CT scan slice. Slice 315 of 630. 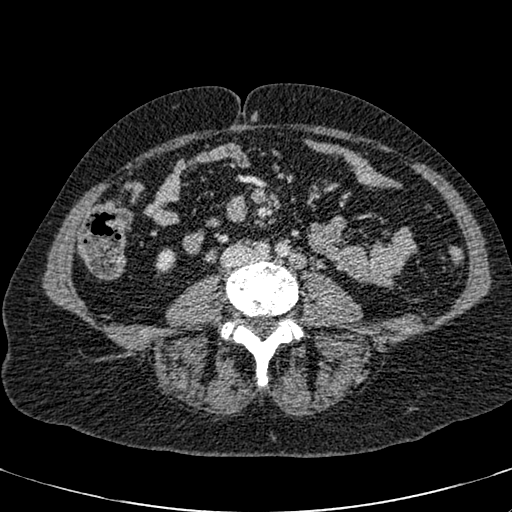
<segmentation>
  <kidney><box>157,250,174,270</box></kidney>
</segmentation>